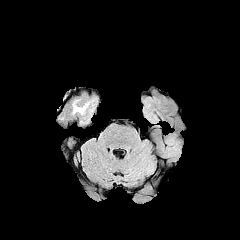
FLAIR MR.
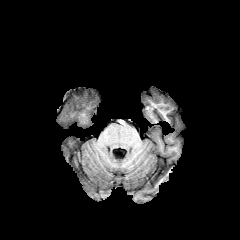
T1-weighted MRI.
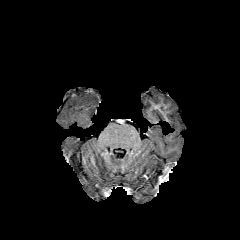
Post-contrast T1-weighted MRI.
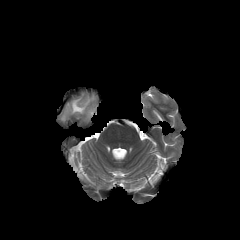
T2-weighted magnetic resonance.
240x240. Head.
edema:
  - [x1=87, y1=105, x2=94, y2=121]
  - [x1=71, y1=98, x2=95, y2=115]